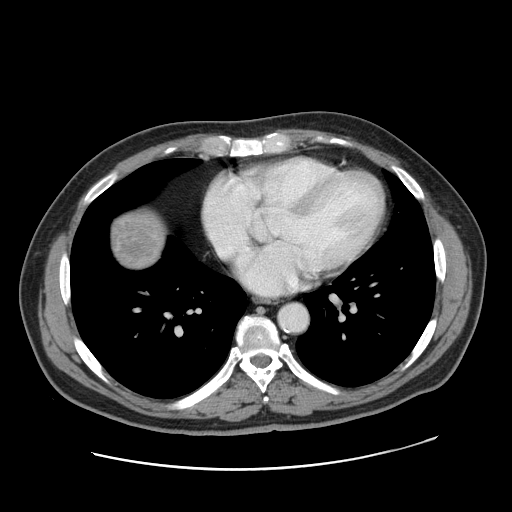

512x512, Computed tomography, Liver

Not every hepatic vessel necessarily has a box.
The liver tumor is at rect(113, 214, 163, 268).